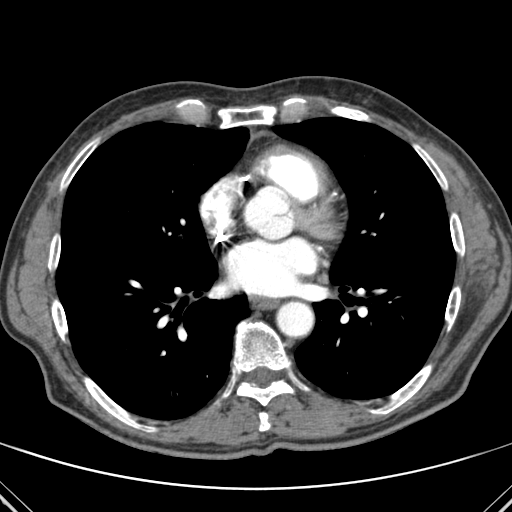

CT scan slice. Chest.

{"partial": true, "lung": ["bbox(56, 121, 249, 419)", "bbox(273, 117, 455, 398)"], "bone": {"n_total": 16, "boxes": ["bbox(218, 106, 275, 128)", "bbox(84, 378, 154, 431)", "bbox(414, 145, 447, 189)", "bbox(290, 371, 308, 390)", "bbox(222, 321, 290, 397)", "bbox(450, 213, 464, 255)", "bbox(48, 234, 60, 270)", "bbox(259, 412, 270, 430)", "bbox(177, 99, 203, 106)", "bbox(52, 300, 67, 340)", "bbox(331, 107, 368, 120)", "bbox(60, 139, 97, 189)", "bbox(237, 380, 293, 405)", "bbox(371, 365, 431, 414)", "bbox(445, 286, 460, 329)"]}}